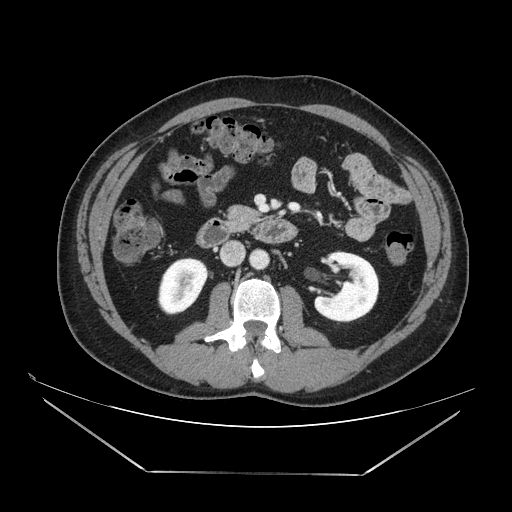 512x512 px; Computed tomography

Pancreas = box(226, 205, 260, 231).